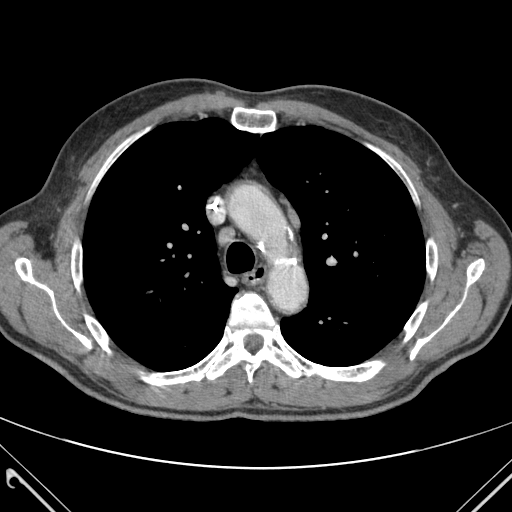

CT slice | 512x512

* bone: <bbox>15, 258, 91, 348</bbox>, <bbox>404, 302, 426, 341</bbox>, <bbox>71, 244, 81, 289</bbox>, <bbox>93, 127, 149, 185</bbox>, <bbox>426, 240, 437, 279</bbox>, <bbox>368, 145, 411, 186</bbox>, <bbox>231, 107, 276, 132</bbox>, <bbox>85, 315, 110, 352</bbox>, <bbox>142, 293, 383, 385</bbox>, <bbox>410, 259, 484, 359</bbox>
* lung: <bbox>83, 118, 425, 371</bbox>